Computed tomography, Field of view 370 mm wide, 0.70 mm slice spacing 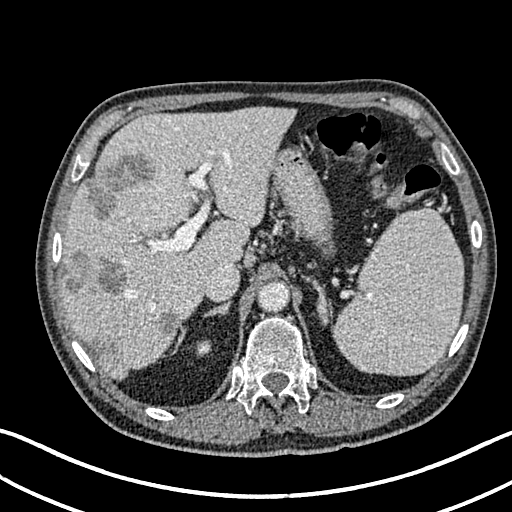

Liver lesion: bbox=[92, 342, 106, 356]; bbox=[86, 155, 153, 217]; bbox=[157, 314, 178, 334]; bbox=[66, 251, 127, 298].
Liver: bbox=[64, 107, 295, 377].
Kidney: bbox=[199, 344, 208, 352].